FLAIR MRI.
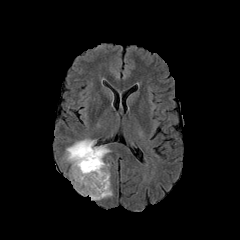
T1-weighted magnetic resonance.
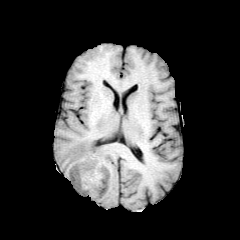
Post-contrast T1-weighted MR image.
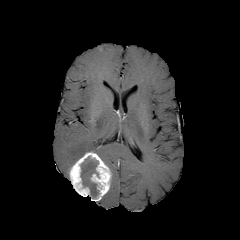
T2-weighted MRI.
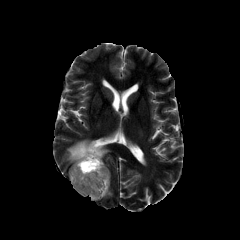
Edema: box=[65, 138, 110, 165].
Non-enhancing tumor core: box=[80, 157, 98, 196].
Enhancing tumor: box=[69, 150, 110, 200].